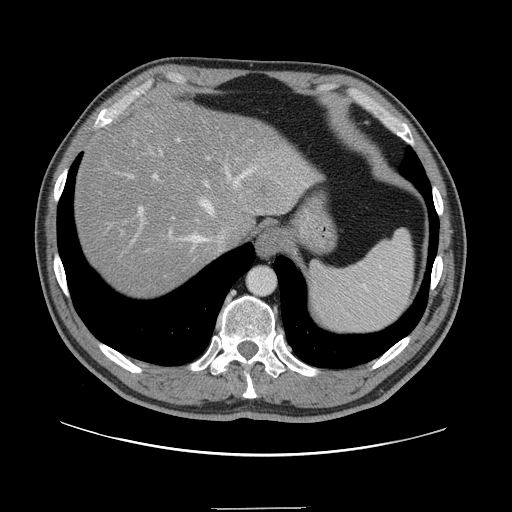

CT

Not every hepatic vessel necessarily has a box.
11 hepatic vessel regions are located at 241 169 252 176, 189 236 206 250, 205 181 208 186, 201 200 213 213, 153 175 157 179, 159 151 161 155, 127 175 134 177, 178 140 180 141, 227 168 239 187, 170 231 173 241, 138 207 143 223.